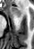

Medial temporal lobe; MR image
Anterior hippocampus: bounding box region(10, 6, 20, 16).